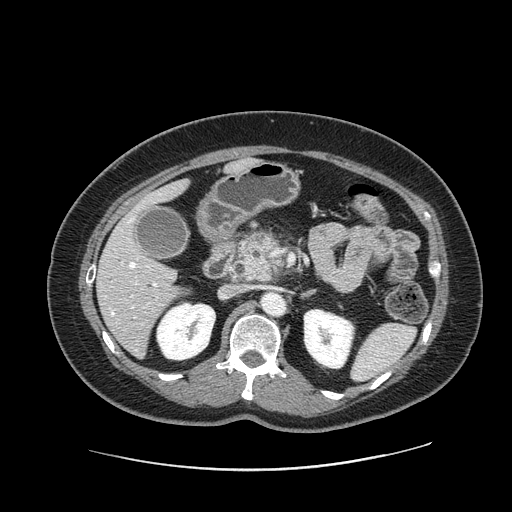

CT image

The pancreas is located at region(239, 232, 284, 281).